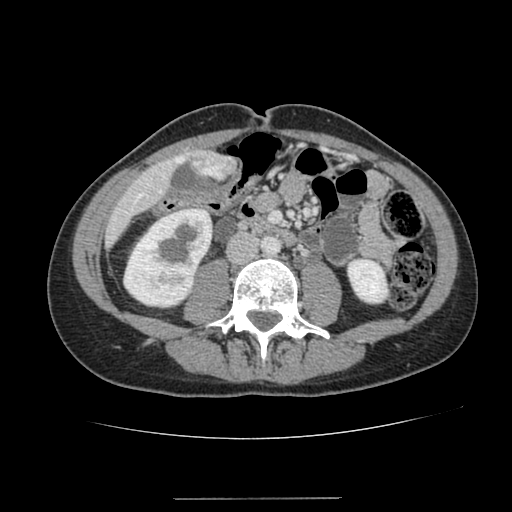

CT scan slice

The liver lies within region(104, 150, 235, 248). The liver lesion lies within region(203, 153, 227, 167). 2 kidney regions appear at region(124, 209, 211, 306); region(348, 260, 387, 301).